Slice 92/155
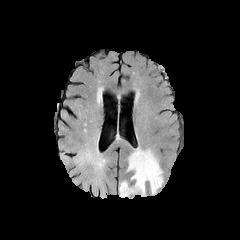
FLAIR MR image.
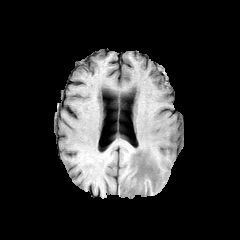
Same slice, T1-weighted MRI.
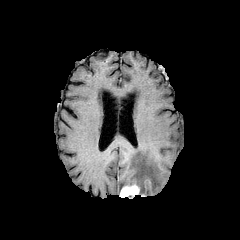
Same slice, post-contrast T1-weighted MR.
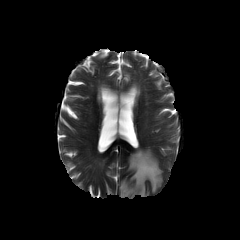
T2-weighted MR.
Enhancing tumor = [120,185,140,197].
Edema = [127,148,163,194].